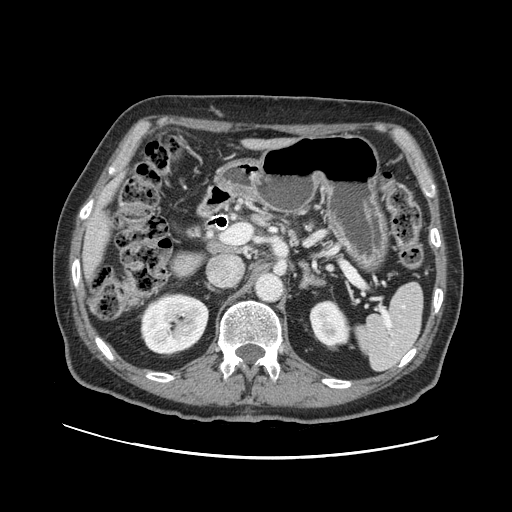

CT scan slice, 512x512
The pancreas is bounded by [x1=244, y1=212, x2=276, y2=228].